CT; Field of view 350 mm wide, 2.00 mm slice spacing 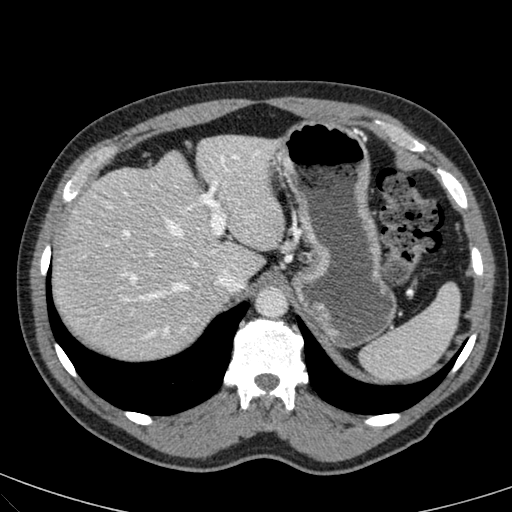

liver:
  - [54, 133, 282, 359]